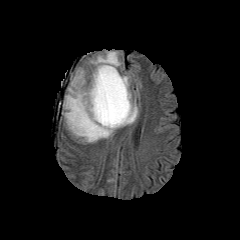
FLAIR MR.
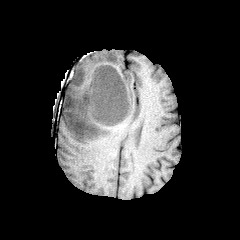
Same slice, T1-weighted MR.
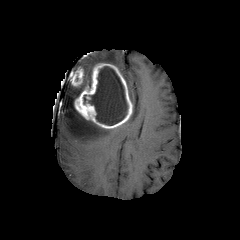
Post-contrast T1-weighted MR image.
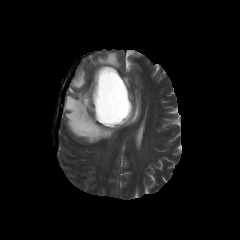
T2-weighted magnetic resonance.
non-enhancing tumor core: x1=90 y1=66 x2=127 y2=125 | enhancing tumor: x1=71 y1=66 x2=86 y2=86, x1=74 y1=63 x2=132 y2=128 | edema: x1=62 y1=75 x2=139 y2=142, x1=88 y1=50 x2=123 y2=68, x1=80 y1=61 x2=88 y2=83